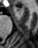

Hippocampus | MRI | 38x48 px
The anterior hippocampus appears at [17,8,19,10].